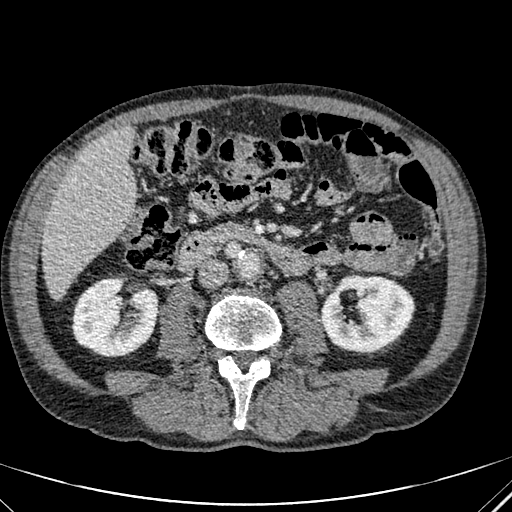

CT scan slice
The liver appears at (x1=41, y1=126, x2=135, y2=300). 2 kidney regions are bounded by (x1=322, y1=276, x2=413, y2=350), (x1=73, y1=279, x2=156, y2=355).